MRI slice. Image width 36 mm. 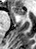

Annotated regions:
- anterior hippocampus: box(11, 5, 25, 18)